Head
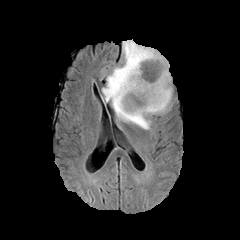
FLAIR MRI.
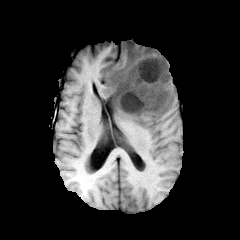
T1-weighted magnetic resonance.
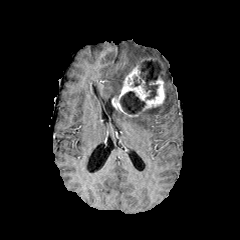
Post-contrast T1-weighted MR image.
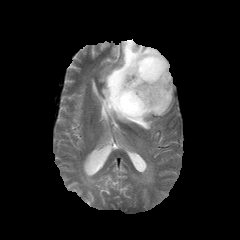
T2-weighted MRI.
The enhancing tumor is at rect(112, 57, 165, 117). 2 non-enhancing tumor core regions are bounded by rect(121, 91, 145, 113); rect(140, 62, 160, 99). The edema lies within rect(102, 39, 173, 129).